Slice index 57; Computed tomography
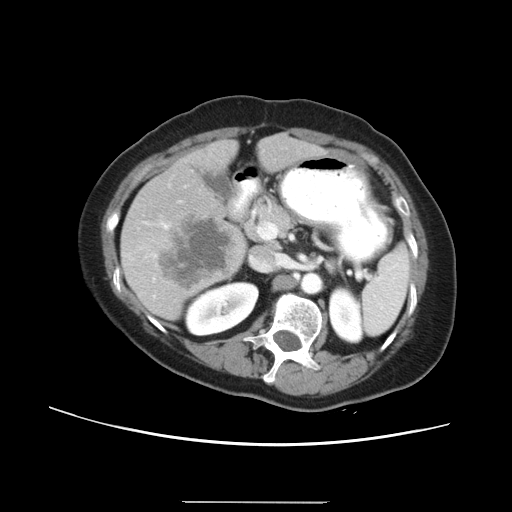 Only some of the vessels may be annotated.
{"liver_tumor": ["<box>162,217,230,286</box>"], "hepatic_vessel": ["<box>152,278,155,280</box>"]}